Abdomen, CT slice
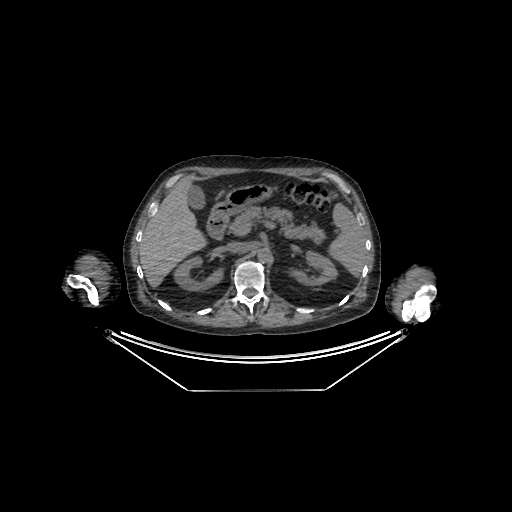
2 kidney regions appear at (left=174, top=256, right=223, bottom=290), (left=288, top=250, right=337, bottom=285). The liver is at (left=136, top=176, right=205, bottom=286).